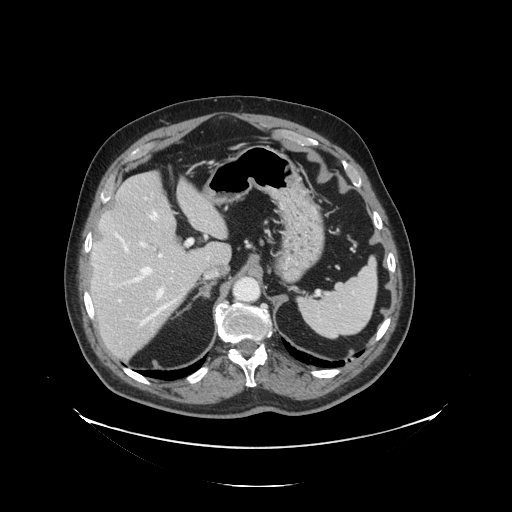 512x512, CT
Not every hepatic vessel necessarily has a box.
10 hepatic vessel regions appear at box=[156, 288, 163, 301]; box=[138, 298, 179, 328]; box=[159, 253, 162, 257]; box=[119, 300, 120, 302]; box=[115, 233, 127, 252]; box=[125, 269, 144, 283]; box=[146, 267, 152, 273]; box=[140, 243, 146, 246]; box=[149, 211, 157, 220]; box=[205, 275, 212, 278].